512x512. Liver. CT. Slice 432/689. Field of view 360x360 mm.
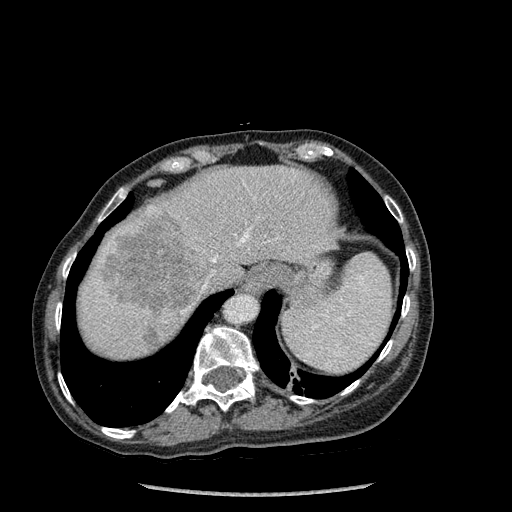
- lung: <bbox>60, 194, 230, 427</bbox>, <bbox>253, 291, 365, 398</bbox>, <bbox>347, 170, 408, 295</bbox>
- bone: <bbox>341, 380, 359, 395</bbox>, <bbox>98, 188, 125, 221</bbox>, <bbox>58, 373, 72, 402</bbox>, <bbox>101, 427, 134, 438</bbox>, <bbox>378, 340, 392, 361</bbox>, <bbox>406, 247, 416, 270</bbox>, <bbox>54, 302, 61, 330</bbox>, <bbox>166, 326, 258, 412</bbox>, <bbox>401, 295, 410, 317</bbox>, <bbox>290, 395, 313, 404</bbox>, <bbox>62, 252, 75, 277</bbox>, <bbox>384, 196, 402, 222</bbox>
- hepatic lesion: <bbox>144, 329, 158, 345</bbox>, <bbox>100, 214, 206, 313</bbox>
- liver: <bbox>77, 165, 343, 360</bbox>